FLAIR MR image.
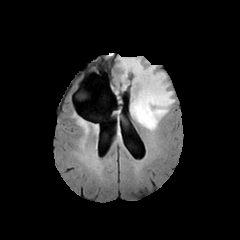
T1-weighted MR.
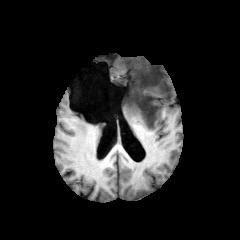
Post-contrast T1-weighted MR image.
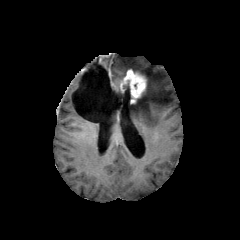
T2-weighted MRI.
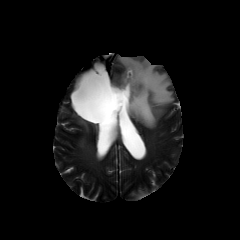
Brain
Non-enhancing tumor core at bbox=[136, 72, 149, 107].
Enhancing tumor at bbox=[116, 69, 146, 103].
Edema at bbox=[117, 57, 174, 130].